CT slice 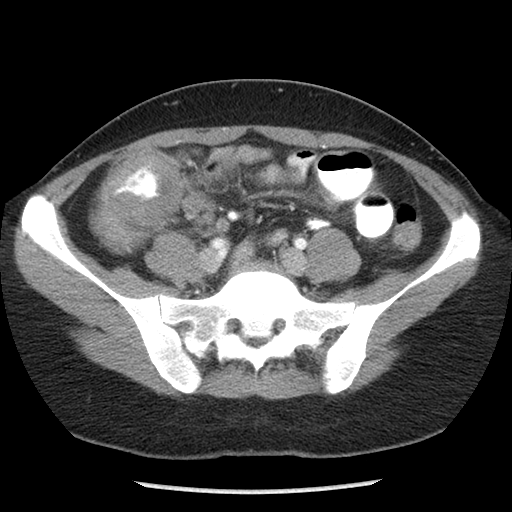 colon_tumor:
  - bbox=[87, 152, 183, 255]